Magnetic resonance 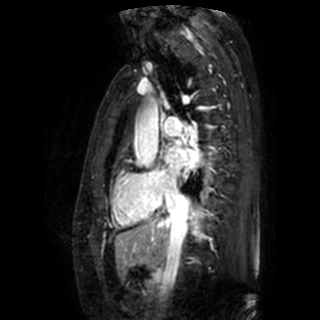

Left atrium at l=166, t=146, r=198, b=176.